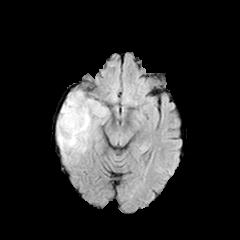
FLAIR MRI.
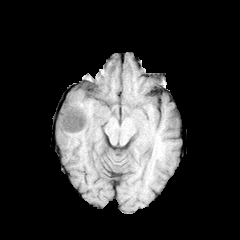
Same slice, T1-weighted magnetic resonance.
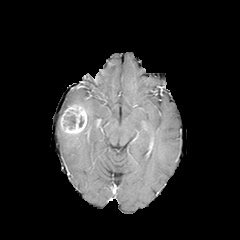
Post-contrast T1-weighted magnetic resonance.
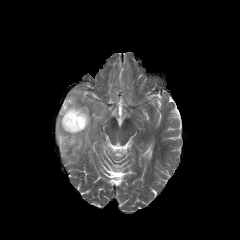
T2-weighted magnetic resonance.
Head; 240x240 px
The enhancing tumor is bounded by [x1=60, y1=104, x2=87, y2=134]. The edema is at [x1=57, y1=90, x2=108, y2=164]. The non-enhancing tumor core is at [x1=65, y1=115, x2=75, y2=128].